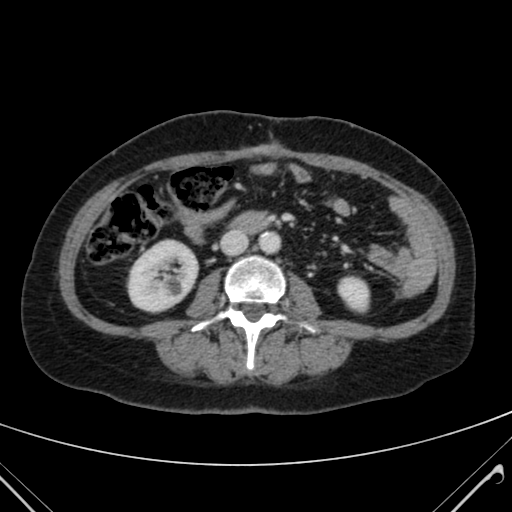
512x512 px | CT scan slice
Annotated regions:
* kidney: [129, 241, 196, 310], [340, 279, 367, 307]